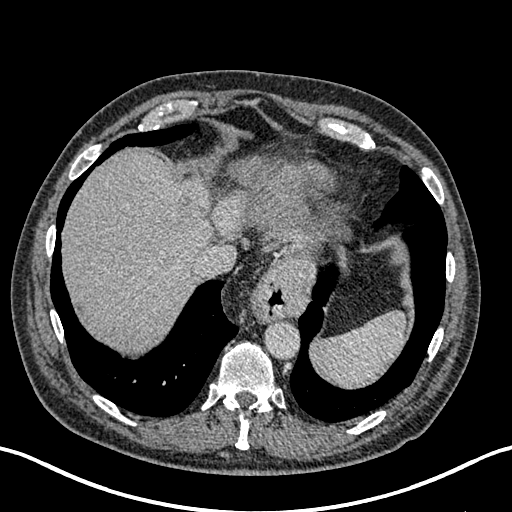

512x512 px, CT scan slice
Liver — box(62, 149, 250, 349); box(227, 155, 265, 190).
Liver lesion — box(177, 194, 210, 219).